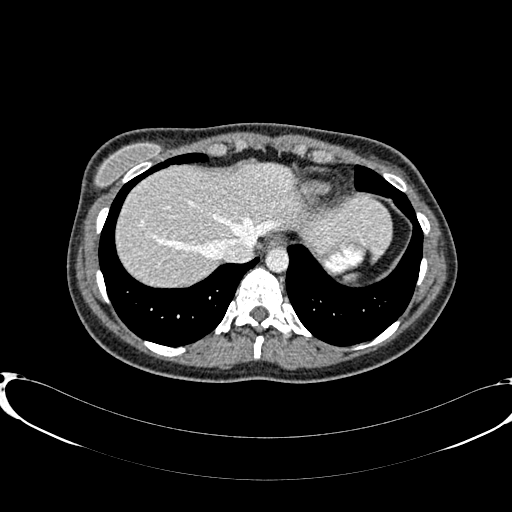
Liver; Computed tomography; Image size 512x512
Liver: bounding box [x1=116, y1=163, x2=391, y2=285].